CT scan slice. Image width 398 mm.

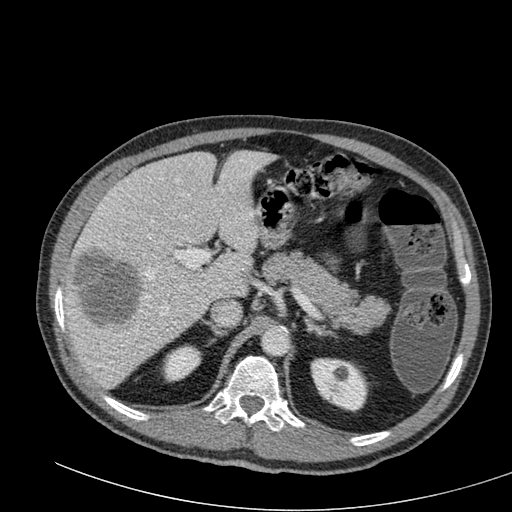 liver: rect(61, 151, 276, 388) | kidney: rect(312, 359, 365, 409); rect(165, 347, 199, 379) | liver lesion: rect(75, 247, 140, 328)